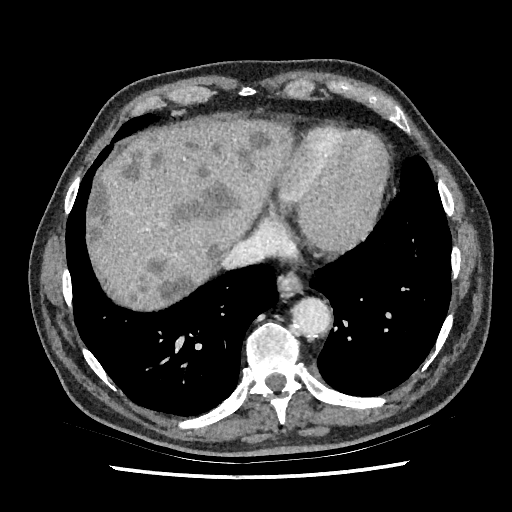
CT scan slice

{
  "liver": [
    "x1=87, y1=115, x2=291, y2=310"
  ],
  "focal_liver_lesion": [
    "x1=205, y1=244, x2=221, y2=271",
    "x1=184, y1=140, x2=200, y2=148",
    "x1=146, y1=255, x2=194, y2=303",
    "x1=197, y1=164, x2=209, y2=176",
    "x1=127, y1=293, x2=138, y2=303",
    "x1=151, y1=149, x2=164, y2=170",
    "x1=136, y1=275, x2=149, y2=292",
    "x1=148, y1=131, x2=158, y2=142",
    "x1=212, y1=139, x2=224, y2=154",
    "x1=238, y1=131, x2=271, y2=173",
    "x1=88, y1=174, x2=110, y2=224",
    "x1=121, y1=150, x2=142, y2=181",
    "x1=143, y1=198, x2=152, y2=206",
    "x1=170, y1=180, x2=242, y2=228",
    "x1=90, y1=227, x2=102, y2=242"
  ]
}